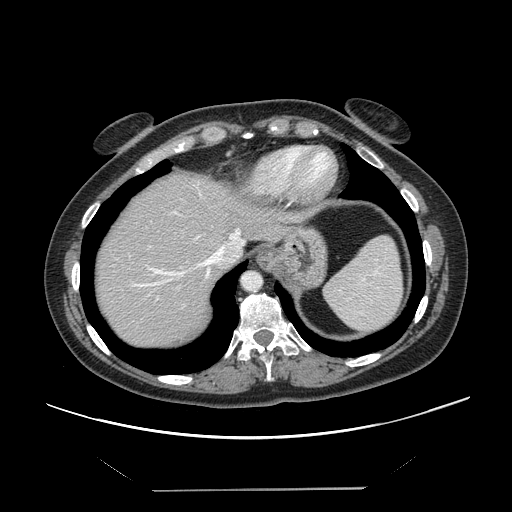
CT scan slice

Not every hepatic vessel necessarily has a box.
Hepatic vessel: bounding box 146 265 147 267, 198 190 201 196, 172 211 177 213, 130 229 243 287.